CT slice, Abdomen, Image width 417 mm
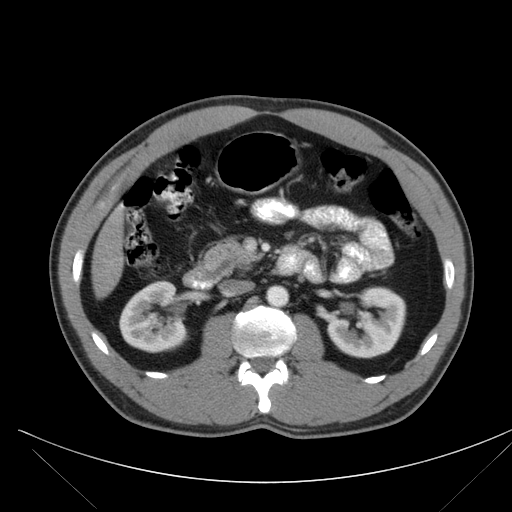
Pancreas at (202,237,248,271).